CT scan slice; Liver
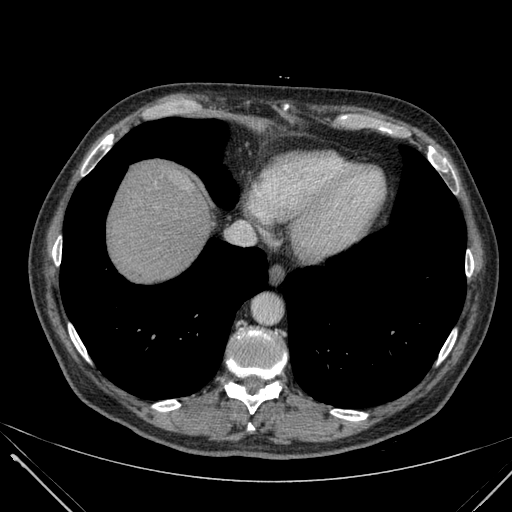
The liver appears at box=[107, 160, 215, 283].